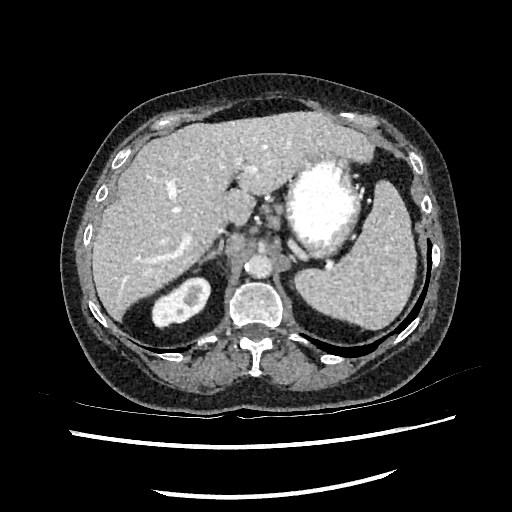
CT.
Liver at box(94, 111, 374, 320).
Kidney at box(153, 278, 209, 326).